CT scan slice, Lung, Slice 321/423 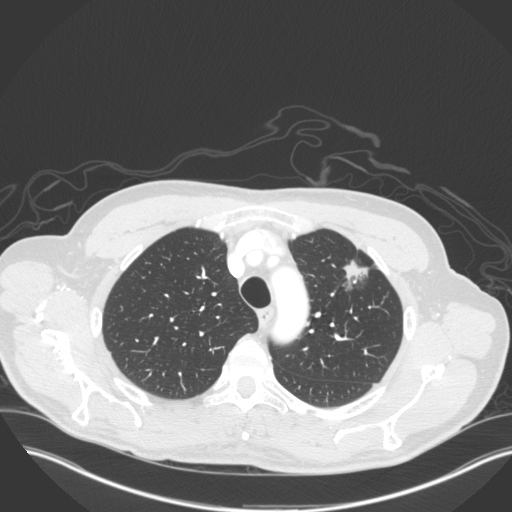

<segmentation>
  <lung_tumor>l=339, t=258, r=370, b=291</lung_tumor>
</segmentation>